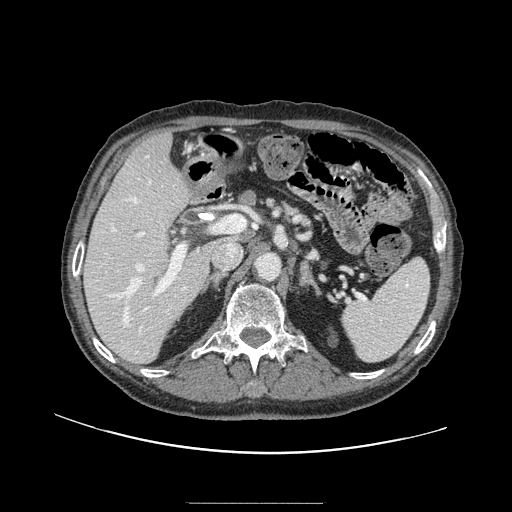

CT scan slice. Abdomen.

The pancreas is bounded by left=280, top=203, right=298, bottom=214.